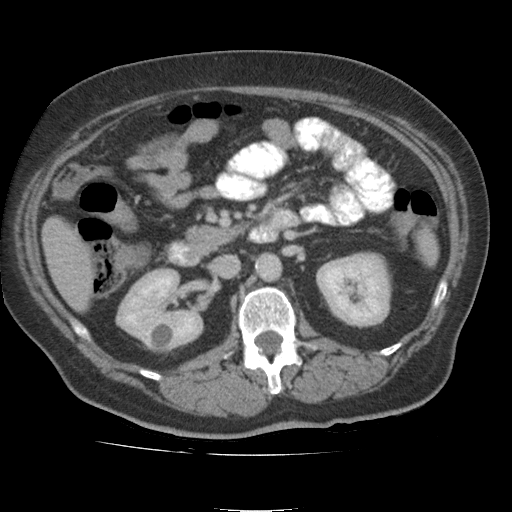 CT
2 kidney regions are bounded by [320,254,387,321], [115,271,201,344]. The liver lies within [45,222,93,305].